FLAIR magnetic resonance.
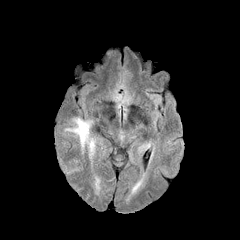
T1-weighted MR.
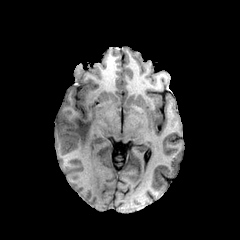
Post-contrast T1-weighted MR image.
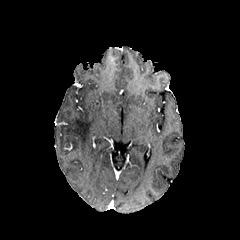
T2-weighted MRI.
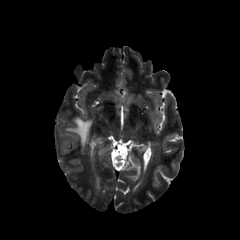
Brain
The edema lies within left=65, top=117, right=94, bottom=155.